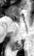
MR; Medial temporal lobe
posterior hippocampus: x1=12 y1=41 x2=22 y2=49